Slice 99/155; 240x240
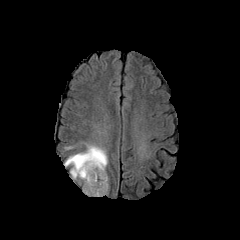
FLAIR MRI.
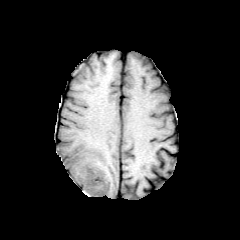
T1-weighted MR image of the same slice.
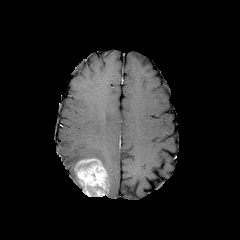
Post-contrast T1-weighted magnetic resonance of the same slice.
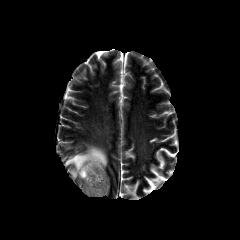
Same slice, T2-weighted MR image.
edema: rect(64, 143, 107, 168) | enhancing tumor: rect(73, 158, 108, 196)